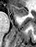
Image size 36x47, MR image
The anterior hippocampus is bounded by box=[10, 5, 27, 16].